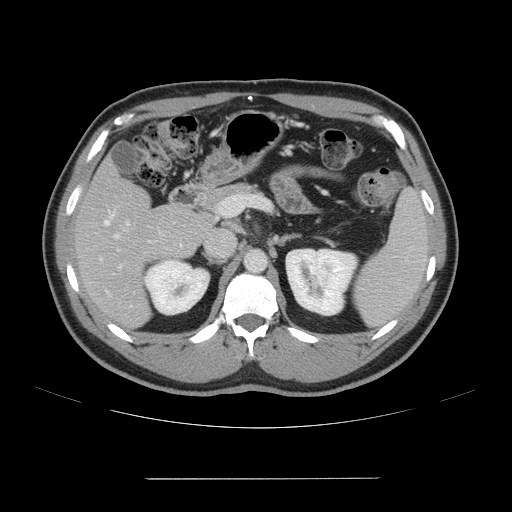

Liver | 512x512 px | CT scan slice
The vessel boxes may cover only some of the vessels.
6 hepatic vessel regions are bounded by {"x1": 106, "y1": 290, "x2": 111, "y2": 296}, {"x1": 119, "y1": 266, "x2": 121, "y2": 267}, {"x1": 115, "y1": 234, "x2": 118, "y2": 238}, {"x1": 127, "y1": 221, "x2": 128, "y2": 224}, {"x1": 104, "y1": 220, "x2": 109, "y2": 224}, {"x1": 108, "y1": 210, "x2": 114, "y2": 216}.